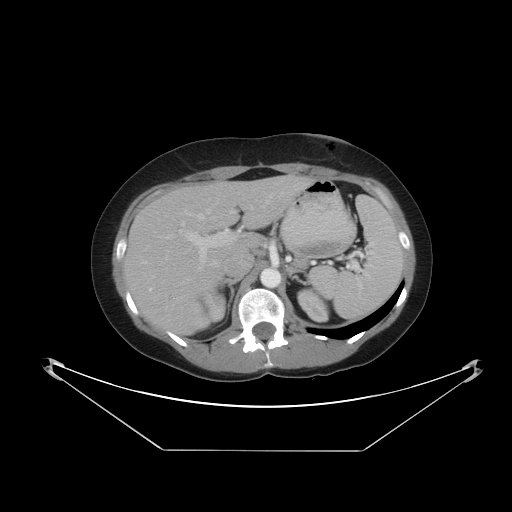
CT scan slice, Abdomen

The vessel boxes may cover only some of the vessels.
hepatic_vessel:
  - 212,261,218,265
  - 251,206,252,208
  - 185,229,240,269
  - 265,194,271,203
  - 207,210,209,212
  - 230,210,234,213
  - 179,221,184,232
  - 198,214,203,220
  - 280,193,282,195